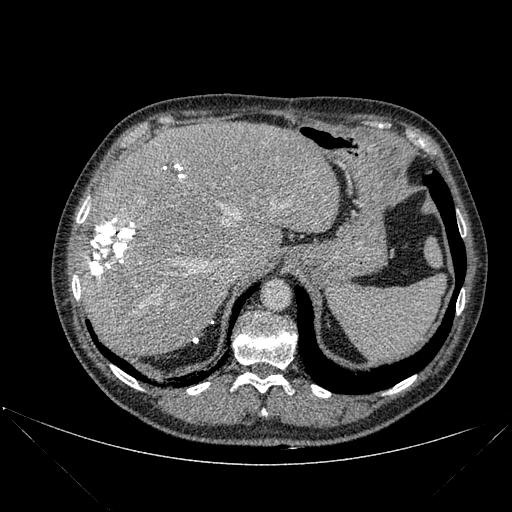

CT; Image size 512x512

Lung — box=[295, 171, 465, 393]; box=[230, 285, 256, 324]; box=[176, 352, 227, 386]; box=[88, 324, 143, 379].
Focal liver lesion — box=[165, 162, 177, 175].
Bone — box=[233, 318, 296, 369]; box=[456, 295, 464, 314]; box=[389, 375, 416, 393]; box=[311, 385, 330, 397]; box=[110, 365, 141, 389]; box=[234, 372, 289, 392]; box=[187, 382, 209, 394]; box=[77, 202, 89, 222]; box=[459, 217, 465, 236]; box=[72, 275, 80, 299].
Liver — box=[81, 121, 339, 355].